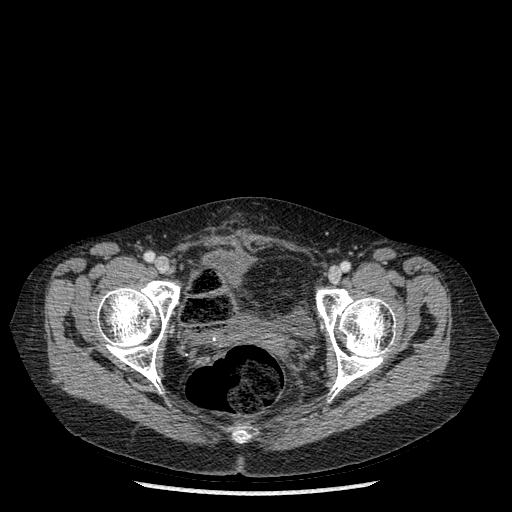

CT scan slice

* bone: [232, 430, 250, 443], [316, 288, 395, 400], [95, 280, 180, 391]